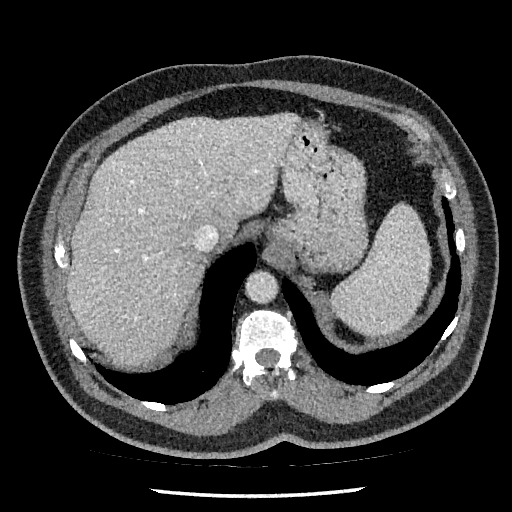

Computed tomography.
Liver = (left=67, top=114, right=297, bottom=364).